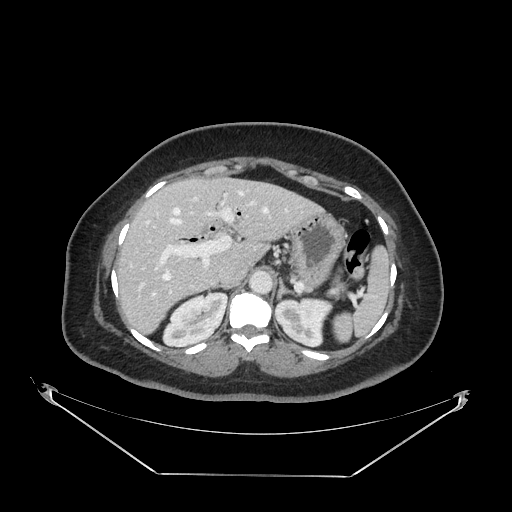
Computed tomography

Findings:
• pancreas: 332 269 345 296